Chest, Computed tomography 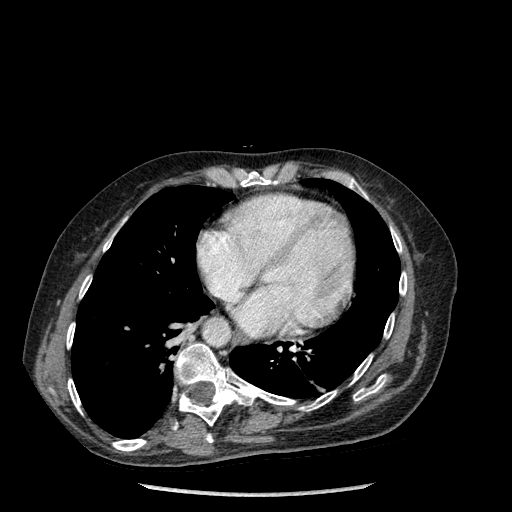 lung:
  - x1=71 y1=185 x2=233 y2=438
  - x1=229 y1=179 x2=400 y2=398
bone:
  - x1=79 y1=275 x2=91 y2=298
  - x1=297 y1=390 x2=336 y2=411
  - x1=346 y1=178 x2=368 y2=199
  - x1=112 y1=439 x2=146 y2=451
  - x1=67 y1=379 x2=82 y2=414
  - x1=206 y1=433 x2=212 y2=442
  - x1=237 y1=170 x2=279 y2=186
  - x1=390 y1=227 x2=402 y2=252
  - x1=384 y1=313 x2=394 y2=338
  - x1=103 y1=219 x2=124 y2=251
  - x1=174 y1=343 x2=295 y2=425
  - x1=353 y1=374 x2=386 y2=401
  - x1=350 y1=354 x2=372 y2=384
  - x1=66 y1=323 x2=74 y2=348
  - x1=399 y1=271 x2=407 y2=295